CT, Abdomen 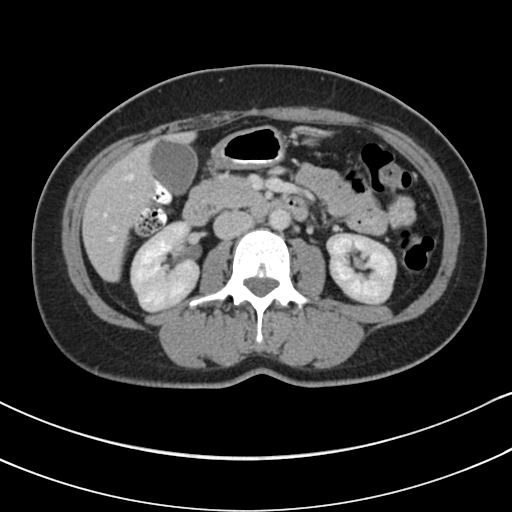

{"pancreas": ["(199, 173, 263, 214)"]}